Field of view 400x400 mm; CT; Pelvis; Slice index 76; 512x512 px

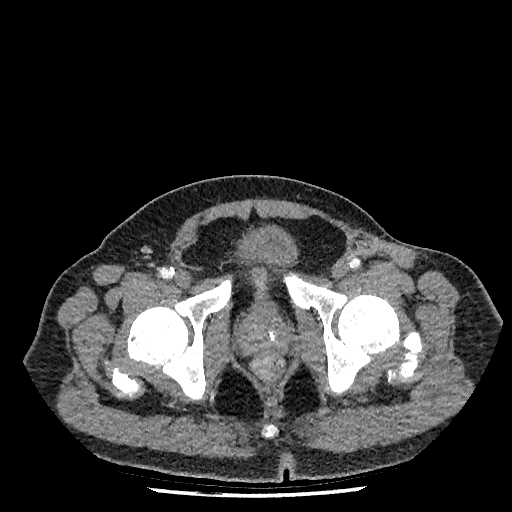

<segmentation>
  <urinary_bladder>left=230, top=227, right=298, bottom=316</urinary_bladder>
</segmentation>